240x240 px
FLAIR MR image.
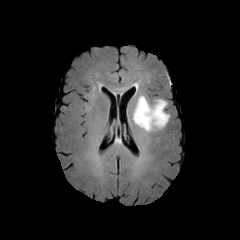
T1-weighted MR image.
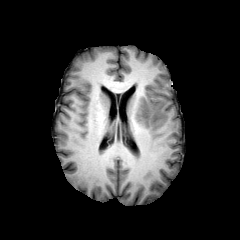
Post-contrast T1-weighted MR image.
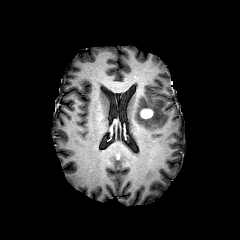
T2-weighted magnetic resonance.
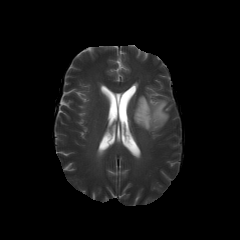
The enhancing tumor is at {"x1": 140, "y1": 108, "x2": 153, "y2": 118}. The edema appears at {"x1": 132, "y1": 95, "x2": 169, "y2": 133}.